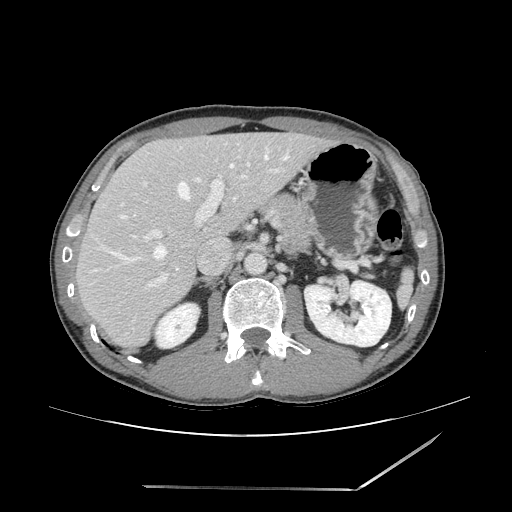 Computed tomography. The pancreas is at [262, 193, 312, 253].